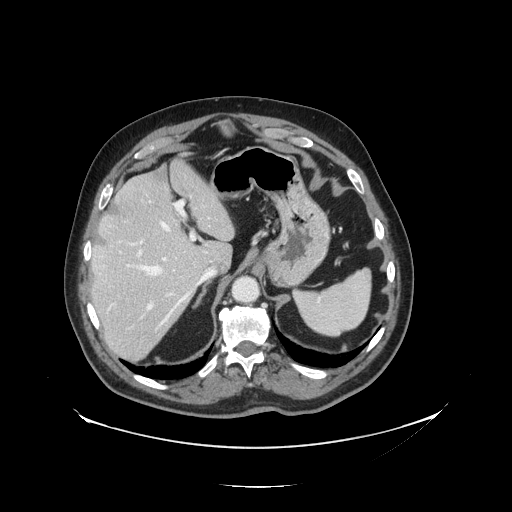

CT scan slice. Image size 512x512.
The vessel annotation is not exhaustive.
Liver tumor: bounding box bbox(154, 165, 167, 181).
Most prominent 15 of 18 hepatic vessel regions: bounding box bbox(111, 304, 115, 306); bbox(161, 222, 170, 231); bbox(174, 201, 184, 215); bbox(168, 294, 172, 295); bbox(147, 303, 153, 310); bbox(137, 266, 162, 276); bbox(140, 240, 143, 243); bbox(203, 242, 208, 246); bbox(130, 243, 135, 245); bbox(201, 268, 216, 281); bbox(192, 233, 195, 240); bbox(163, 258, 166, 260); bbox(160, 295, 188, 325); bbox(128, 265, 132, 266); bbox(138, 251, 141, 256).